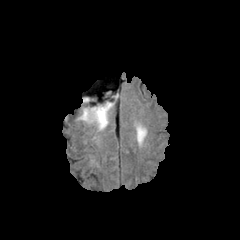
FLAIR MRI.
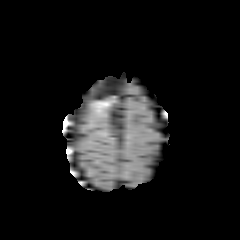
T1-weighted MRI.
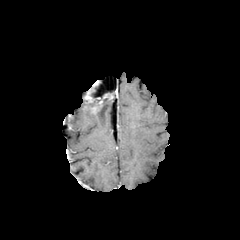
Post-contrast T1-weighted magnetic resonance.
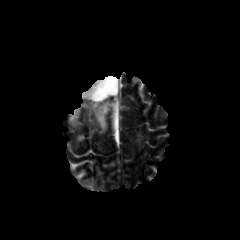
T2-weighted MR.
Brain. Image size 240x240.
2 edema regions are bounded by (77, 100, 115, 132), (136, 125, 146, 143).